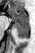
MR | 35x53 | Medial temporal lobe

Anterior hippocampus = <bbox>8, 8, 28, 23</bbox>.
Posterior hippocampus = <bbox>16, 24, 28, 37</bbox>.